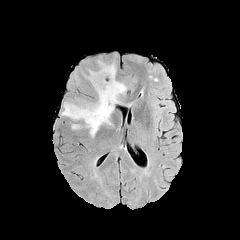
FLAIR MR.
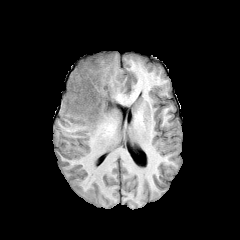
T1-weighted MRI of the same slice.
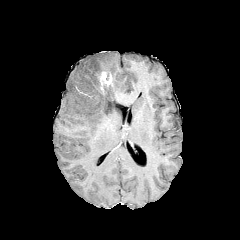
Same slice, post-contrast T1-weighted MR image.
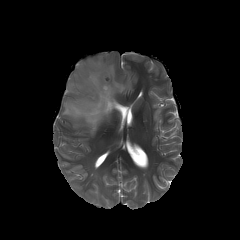
T2-weighted MR.
The non-enhancing tumor core appears at (left=96, top=72, right=114, bottom=94). The enhancing tumor lies within (left=98, top=72, right=112, bottom=92). The edema lies within (left=61, top=59, right=126, bottom=137).